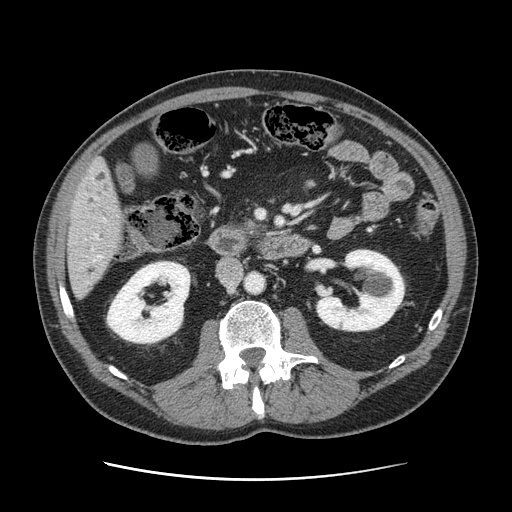

Computed tomography

{
  "pancreas": [
    "bbox(242, 218, 265, 237)"
  ]
}